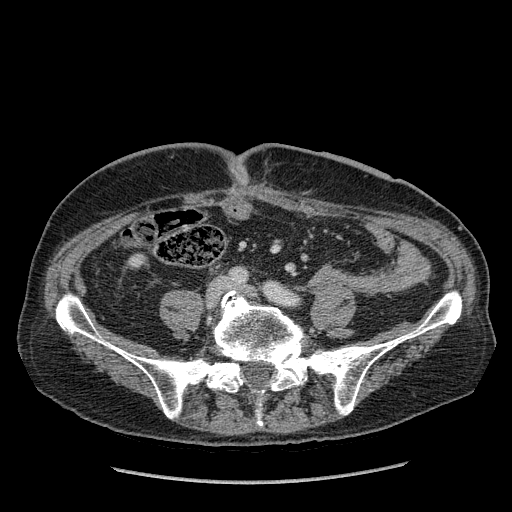 CT scan slice, Abdomen
{"kidney": ["129 255 143 266"]}